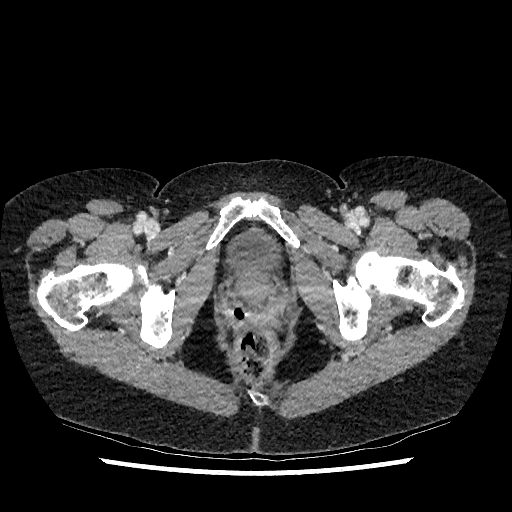
CT slice; 512x512 px; Pelvis
Segmented structures:
• urinary bladder: x1=222, y1=220, x2=288, y2=289